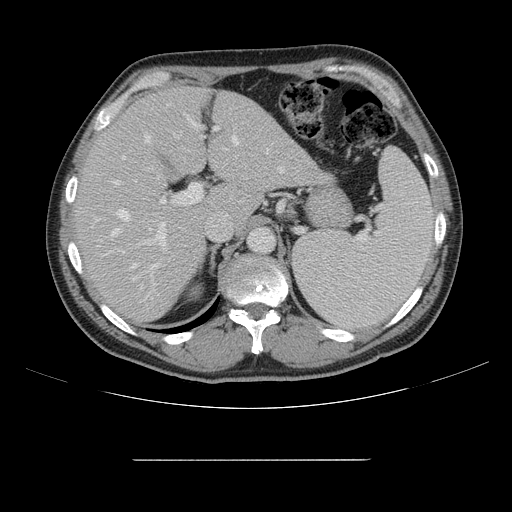

Image size 512x512; CT image
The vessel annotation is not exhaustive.
Principal 15 of 25 hepatic vessel regions = <bbox>110, 229, 119, 239</bbox>, <bbox>186, 115, 203, 129</bbox>, <bbox>144, 291, 151, 299</bbox>, <bbox>148, 264, 157, 286</bbox>, <bbox>160, 197, 165, 203</bbox>, <bbox>120, 250, 124, 253</bbox>, <bbox>232, 135, 238, 143</bbox>, <bbox>118, 209, 128, 219</bbox>, <bbox>132, 276, 138, 280</bbox>, <bbox>113, 181, 118, 183</bbox>, <bbox>131, 264, 135, 268</bbox>, <bbox>172, 183, 202, 204</bbox>, <bbox>144, 223, 165, 245</bbox>, <bbox>279, 167, 283, 172</bbox>, <bbox>214, 126, 219, 130</bbox>.